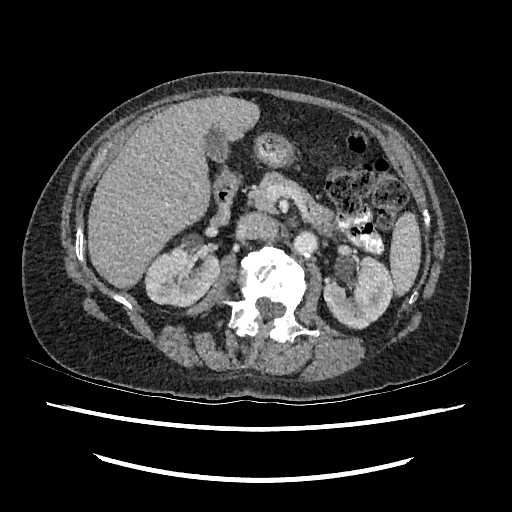
Computed tomography

The liver is bounded by 88, 96, 259, 288. 2 kidney regions appear at 145, 249, 219, 306; 324, 257, 391, 328.